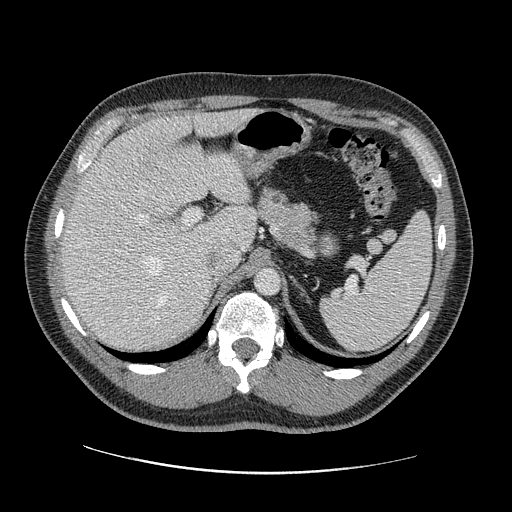 CT image. pancreas: region(256, 184, 322, 252)